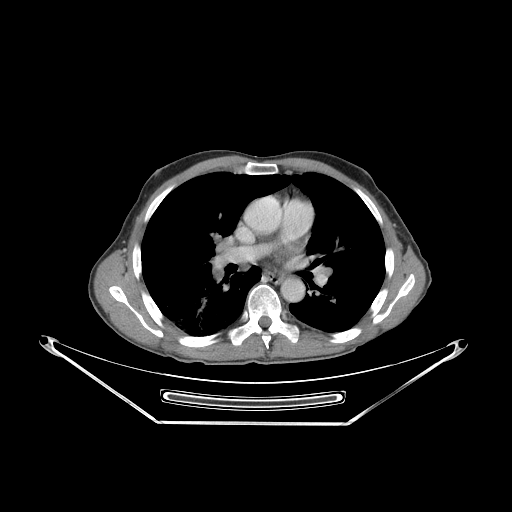 Chest | Computed tomography
{"lung": ["rect(141, 172, 384, 335)"], "bone": ["rect(133, 246, 140, 279)", "rect(385, 250, 393, 275)", "rect(145, 187, 171, 220)", "rect(179, 335, 216, 346)", "rect(230, 285, 297, 348)", "rect(109, 286, 164, 336)", "rect(246, 162, 275, 174)", "rect(331, 329, 360, 342)", "rect(371, 274, 414, 323)", "rect(356, 189, 381, 222)"]}